Slice 450 of 685. CT slice. Liver.

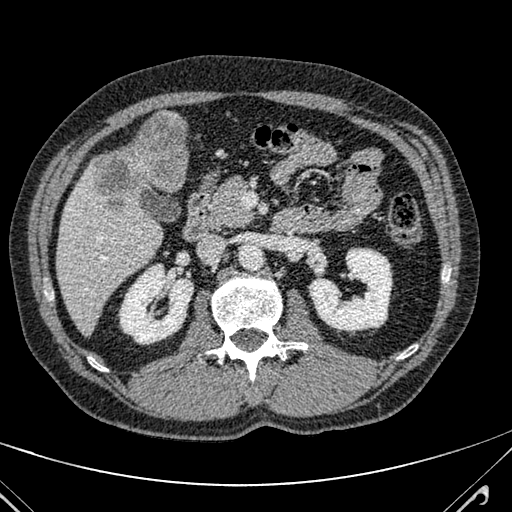
The liver lesion is located at (x1=92, y1=112, x2=186, y2=210). The liver is located at (x1=58, y1=157, x2=161, y2=333).